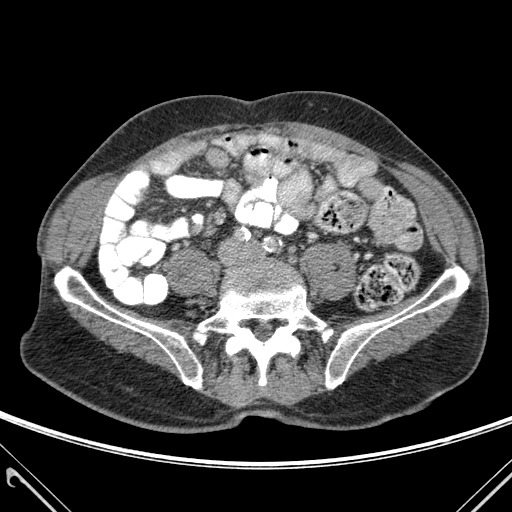
CT scan slice
<segmentation>
  <bone>rect(194, 270, 332, 385); rect(325, 266, 468, 388); rect(55, 267, 202, 388)</bone>
</segmentation>